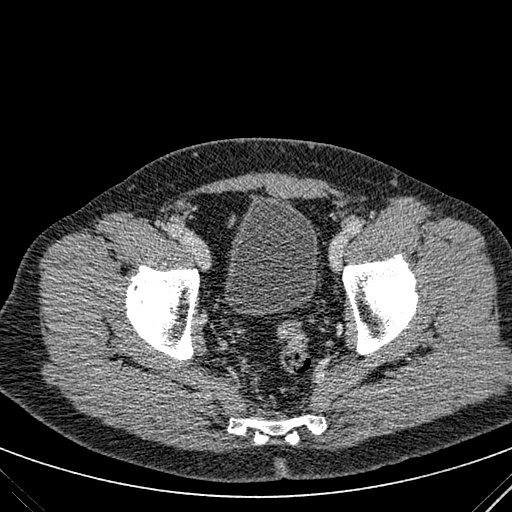
Image size 512x512; CT

{"urinary_bladder": ["l=223, t=197, r=320, b=316"]}